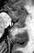 MR image; Medial temporal lobe
Anterior hippocampus: bounding box [7,7,25,20].
Posterior hippocampus: bounding box [14,20,25,27].